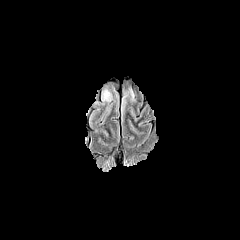
FLAIR magnetic resonance.
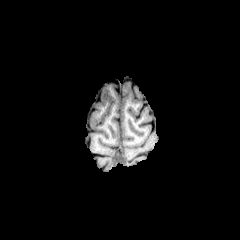
T1-weighted MR.
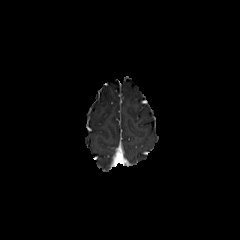
Post-contrast T1-weighted MR image.
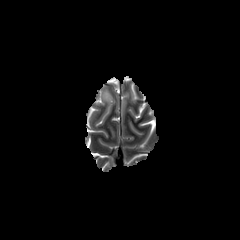
T2-weighted magnetic resonance.
Head | Image size 240x240
<segmentation>
  <edema><box>121,99,127,114</box>, <box>104,90,113,102</box></edema>
</segmentation>